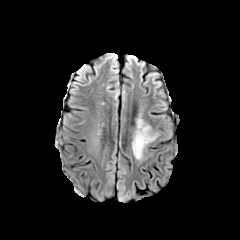
FLAIR MR image.
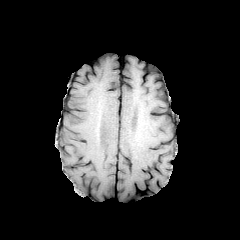
T1-weighted magnetic resonance.
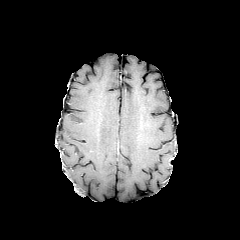
Post-contrast T1-weighted magnetic resonance.
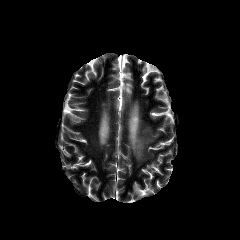
T2-weighted magnetic resonance of the same slice.
<segmentation>
  <edema>x1=132 y1=122 x2=155 y2=159</edema>
</segmentation>